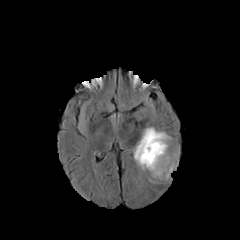
FLAIR MR.
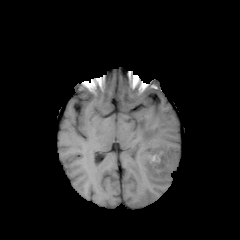
Same slice, T1-weighted MR image.
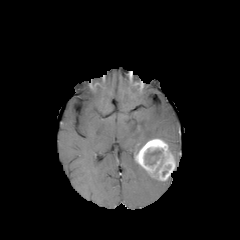
Post-contrast T1-weighted magnetic resonance.
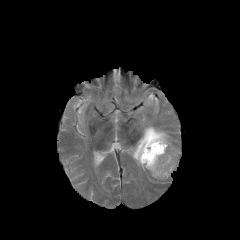
Same slice, T2-weighted magnetic resonance.
Head | 240x240
<segmentation>
  <enhancing_tumor>box(134, 138, 175, 181)</enhancing_tumor>
  <non-enhancing_tumor_core>box(168, 143, 177, 167); box(146, 150, 161, 164); box(142, 137, 167, 146)</non-enhancing_tumor_core>
  <edema>box(173, 146, 179, 163); box(130, 125, 173, 152)</edema>
</segmentation>